Slice 379 of 677; CT image; Field of view 367 mm wide, 0.70 mm slice spacing; Liver
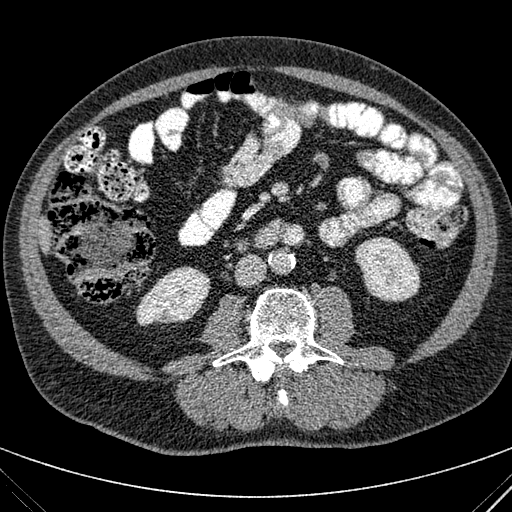
liver:
  - 39 220 49 252
kidney:
  - 356 237 419 301
  - 137 267 210 325